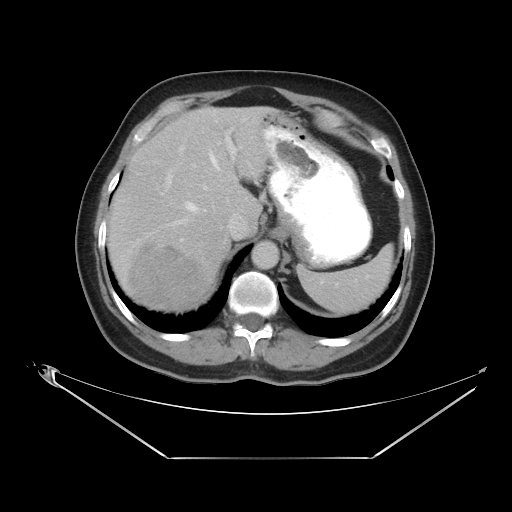 Liver. 512x512 px. CT scan slice. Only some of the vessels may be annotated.
Hepatic vessel = [x1=167, y1=174, x2=171, y2=178], [x1=212, y1=159, x2=215, y2=165], [x1=242, y1=115, x2=249, y2=122], [x1=170, y1=204, x2=201, y2=227], [x1=225, y1=127, x2=242, y2=160].
Liver tumor = [x1=125, y1=231, x2=213, y2=309].